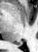

MR image.

The posterior hippocampus is bounded by box(15, 42, 22, 44).